Image size 512x512 | Slice index 391 | CT image
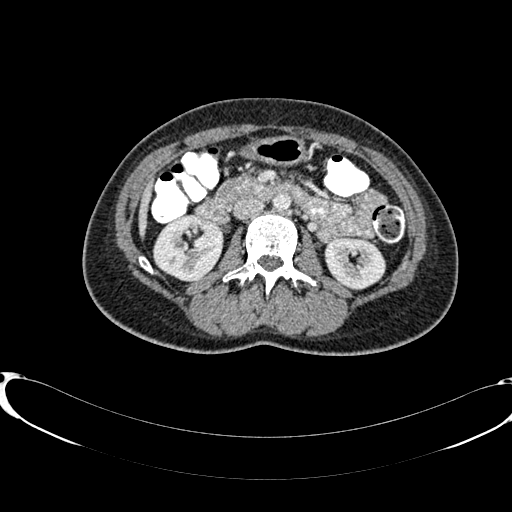 Liver — 138, 182, 151, 236.
Kidney — 154, 217, 221, 279; 326, 240, 384, 287.